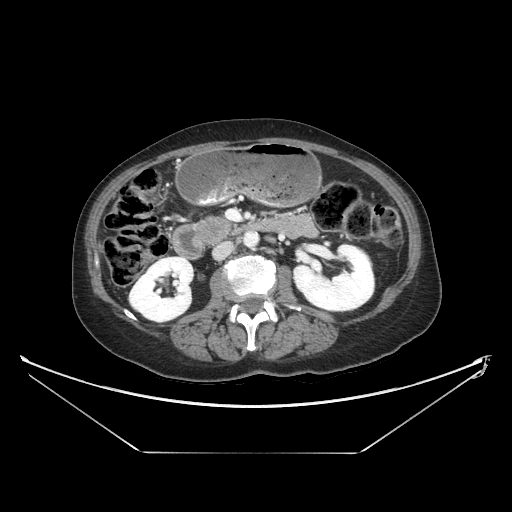 Abdomen; CT
The pancreas lies within left=199, top=216, right=231, bottom=243. The pancreatic tumor is at left=205, top=221, right=222, bottom=238.